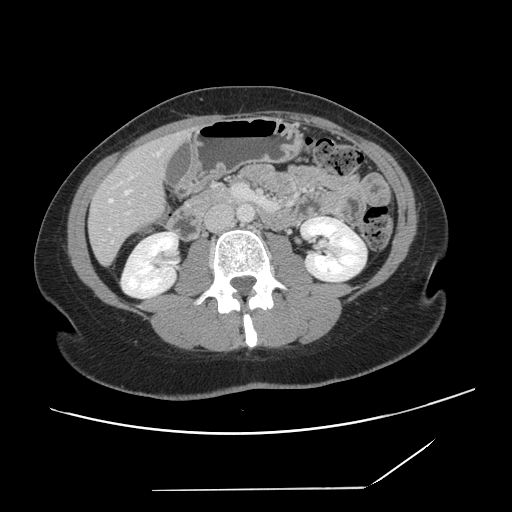
CT image
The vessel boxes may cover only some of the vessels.
Hepatic vessel: bounding box rect(109, 199, 112, 201); rect(125, 190, 130, 194); rect(127, 212, 129, 214); rect(119, 182, 121, 184); rect(157, 149, 161, 155); rect(129, 177, 132, 178).